Slice 26/49; CT; Liver

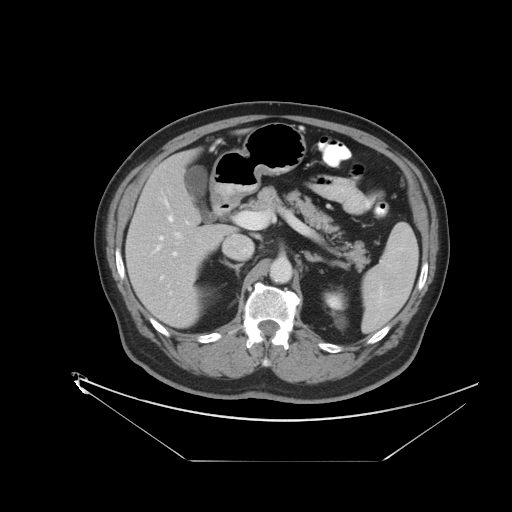
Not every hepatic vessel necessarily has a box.
Hepatic vessel — (left=186, top=221, right=188, bottom=223), (left=165, top=199, right=168, bottom=206), (left=173, top=252, right=176, bottom=255), (left=160, top=276, right=163, bottom=279), (left=168, top=216, right=172, bottom=221), (left=175, top=232, right=180, bottom=237), (left=159, top=236, right=163, bottom=239), (left=154, top=245, right=160, bottom=252), (left=169, top=291, right=171, bottom=293).